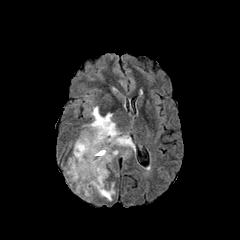
FLAIR MRI.
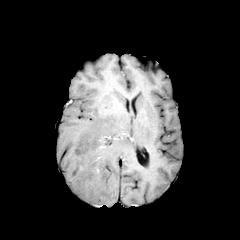
T1-weighted magnetic resonance.
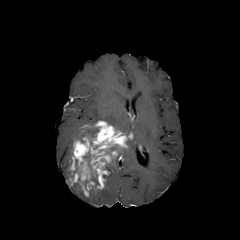
Same slice, post-contrast T1-weighted magnetic resonance.
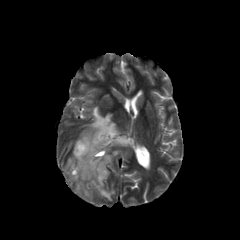
T2-weighted MRI.
240x240
The enhancing tumor is bounded by l=69, t=121, r=130, b=196. 4 non-enhancing tumor core regions are bounded by l=90, t=173, r=99, b=187; l=70, t=159, r=78, b=178; l=82, t=127, r=99, b=137; l=83, t=152, r=91, b=167. 5 edema regions are bounded by l=85, t=106, r=118, b=129; l=129, t=138, r=135, b=153; l=75, t=184, r=83, b=194; l=92, t=183, r=115, b=201; l=66, t=157, r=71, b=176.